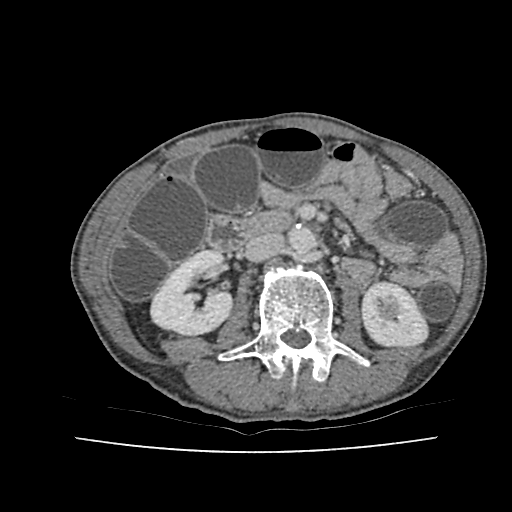
Abdomen; Computed tomography

2 kidney regions are located at rect(362, 283, 426, 345); rect(151, 251, 231, 334).